Slice 86 of 155 | 240x240 px
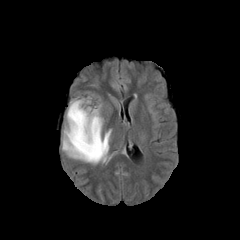
FLAIR magnetic resonance.
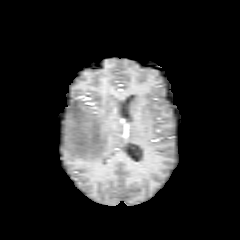
T1-weighted MR image.
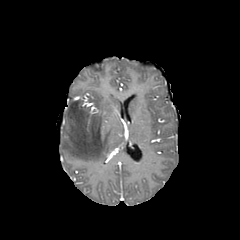
Same slice, post-contrast T1-weighted magnetic resonance.
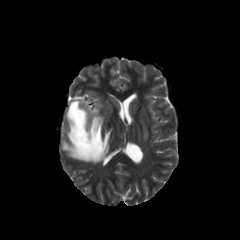
Same slice, T2-weighted MRI.
The edema is located at (x1=62, y1=100, x2=111, y2=162).